Head.
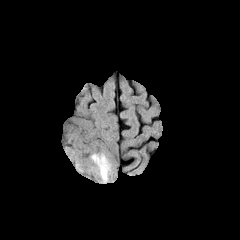
FLAIR MR.
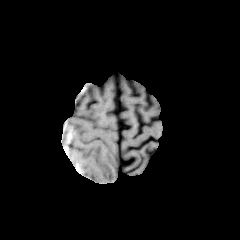
T1-weighted magnetic resonance.
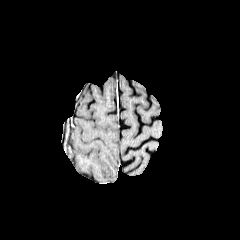
Post-contrast T1-weighted MRI of the same slice.
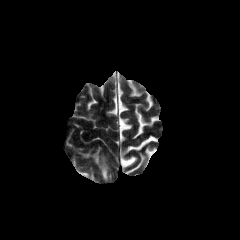
T2-weighted MR image.
Edema — bbox(92, 155, 107, 178).